CT, 512x512, Field of view 335x335 mm 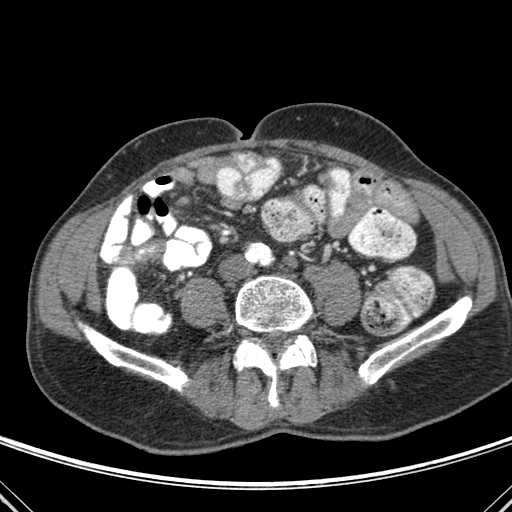
Bone: bounding box {"x1": 78, "y1": 322, "x2": 188, "y2": 391}, {"x1": 359, "y1": 296, "x2": 471, "y2": 384}, {"x1": 234, "y1": 336, "x2": 316, "y2": 407}, {"x1": 235, "y1": 276, "x2": 312, "y2": 333}.